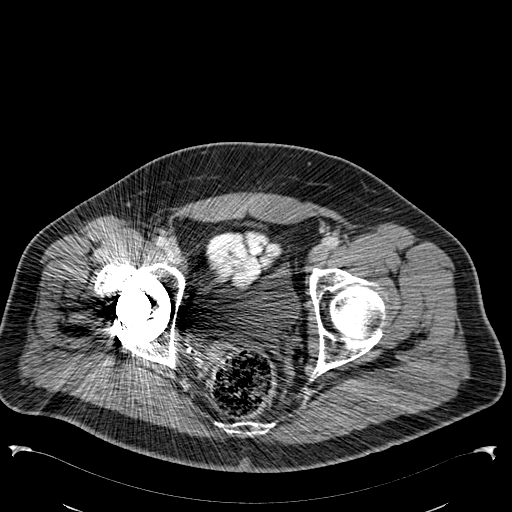

Pelvis, CT

Segmented structures:
• urinary bladder: bbox=[211, 248, 301, 338]; bbox=[253, 218, 259, 229]